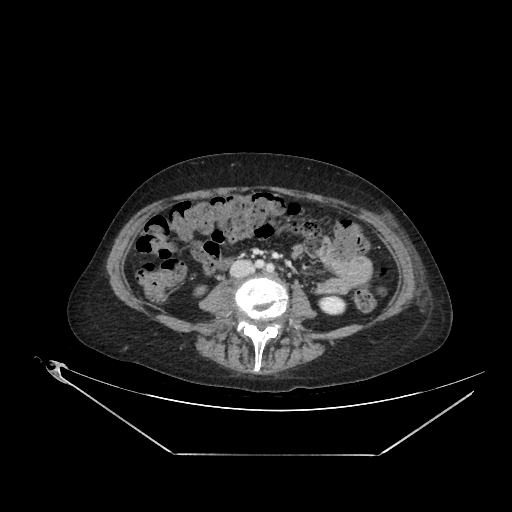 CT image. The kidney appears at left=321, top=297, right=343, bottom=313.